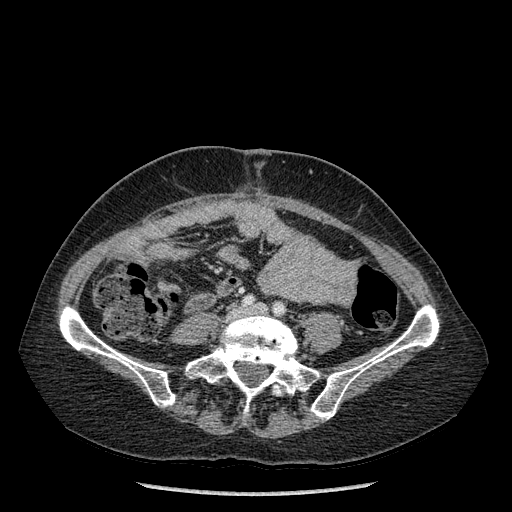
512x512 px; CT
Bone: left=310, top=304, right=439, bottom=419; left=59, top=305, right=174, bottom=407; left=186, top=312, right=319, bottom=414.